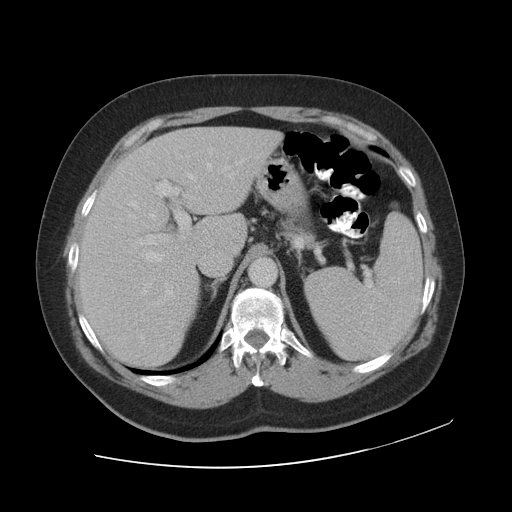

CT
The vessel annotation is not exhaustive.
<segmentation partial="true">
  <hepatic_vessel shown="15" total="19">(144, 284, 150, 291), (140, 336, 144, 343), (128, 214, 134, 217), (208, 148, 213, 154), (207, 163, 211, 170), (129, 201, 137, 208), (166, 289, 172, 294), (155, 184, 177, 193), (189, 174, 195, 180), (150, 214, 154, 218), (175, 210, 190, 240), (147, 235, 155, 238), (138, 238, 155, 244), (236, 158, 244, 163), (141, 234, 179, 267)</hepatic_vessel>
</segmentation>